Image width 240 mm; Brain
FLAIR MR.
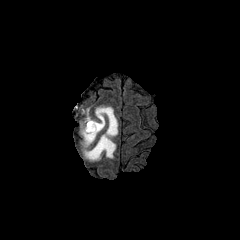
T1-weighted MRI.
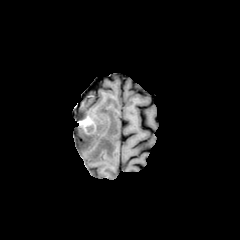
Post-contrast T1-weighted MR.
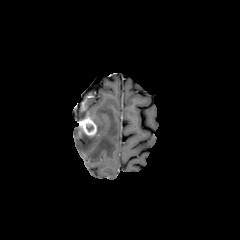
T2-weighted MR image.
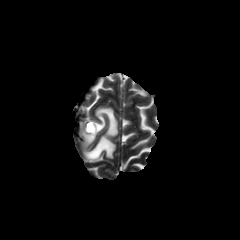
The edema is at box=[78, 106, 117, 162]. The enhancing tumor is at box=[79, 116, 97, 135].